Head
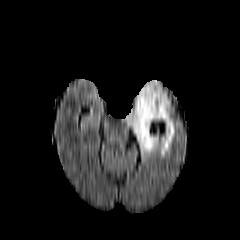
FLAIR MR image.
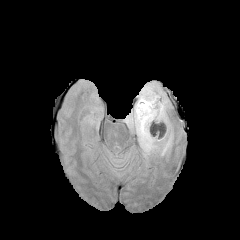
T1-weighted MRI.
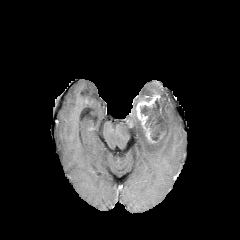
Post-contrast T1-weighted MR image.
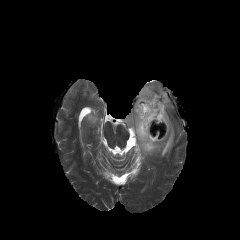
T2-weighted MR.
enhancing_tumor:
  - box(136, 94, 159, 139)
edema:
  - box(125, 82, 174, 156)